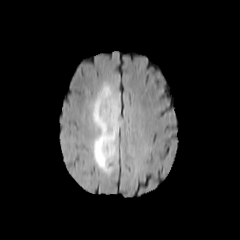
FLAIR MR.
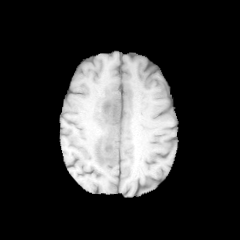
T1-weighted MRI.
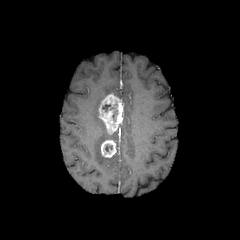
Post-contrast T1-weighted MRI of the same slice.
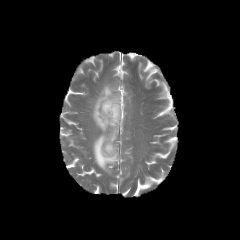
T2-weighted magnetic resonance.
240x240; Head
Enhancing tumor = left=98, top=94, right=123, bottom=134; left=101, top=140, right=116, bottom=158.
Non-enhancing tumor core = left=101, top=103, right=116, bottom=112.
Edema = left=92, top=83, right=119, bottom=175.